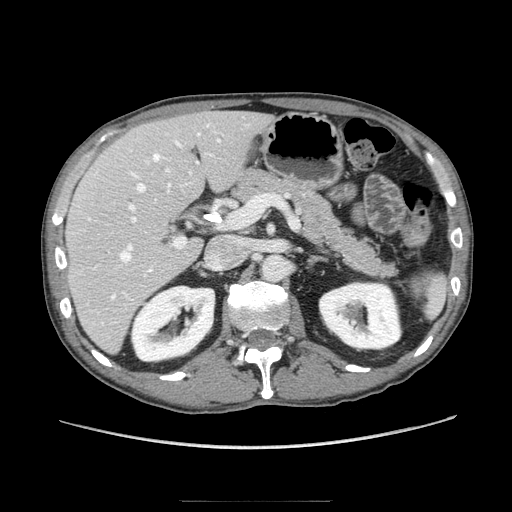
Image size 512x512 | CT slice

pancreas:
  - (x1=235, y1=170, x2=395, y2=276)